512x512 px, Liver, CT scan slice, Field of view 350 mm wide, 2.00 mm slice spacing 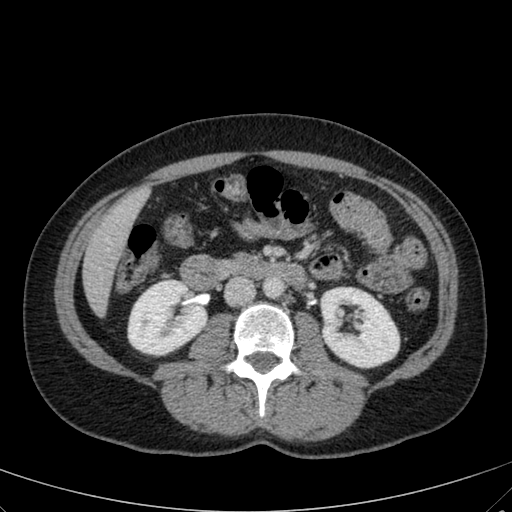 {"kidney": [{"x1": 128, "y1": 281, "x2": 205, "y2": 354}, {"x1": 321, "y1": 288, "x2": 398, "y2": 367}], "liver": [{"x1": 83, "y1": 200, "x2": 135, "y2": 315}]}